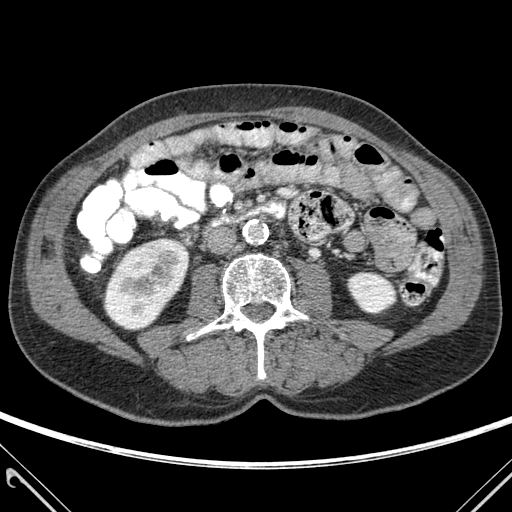

Computed tomography, Abdomen

Kidney = <box>349,273,394,312</box>, <box>105,240,186,328</box>.
Bone = <box>187,254,307,378</box>.